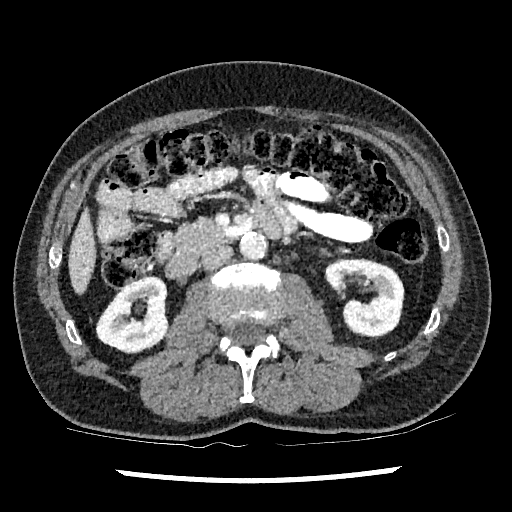 CT slice
2 kidney regions are bounded by box(97, 277, 166, 351); box(326, 260, 403, 335). The liver appears at box(68, 214, 95, 292).